Image size 512x512. Liver. CT slice. 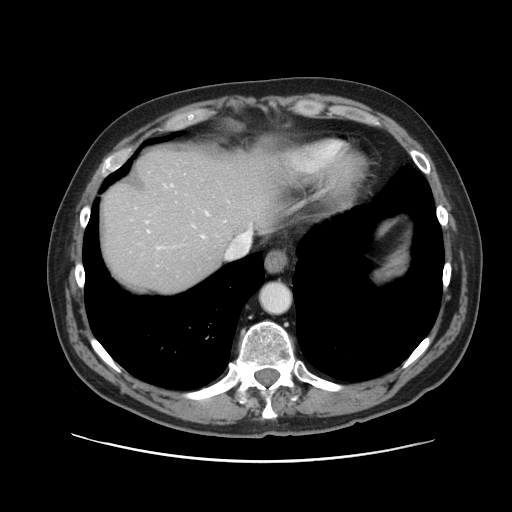 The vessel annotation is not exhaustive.
hepatic vessel: x1=206, y1=212, x2=208, y2=214; x1=170, y1=184, x2=172, y2=186; x1=145, y1=221, x2=148, y2=222; x1=156, y1=246, x2=162, y2=248; x1=147, y1=230, x2=149, y2=232